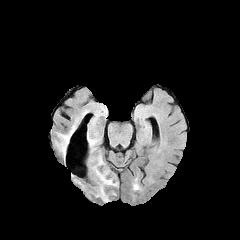
FLAIR magnetic resonance.
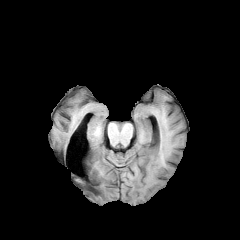
T1-weighted MR image.
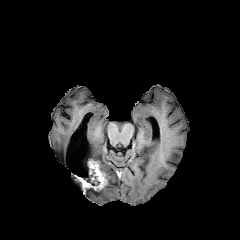
Same slice, post-contrast T1-weighted MR.
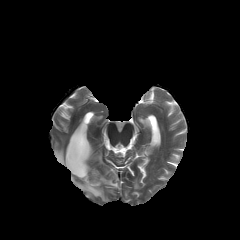
Same slice, T2-weighted MR image.
Head
{
  "edema": [
    "88 143 118 201",
    "56 135 68 158"
  ],
  "non-enhancing_tumor_core": [
    "87 161 99 186"
  ],
  "enhancing_tumor": [
    "90 164 106 190",
    "77 177 92 189"
  ]
}